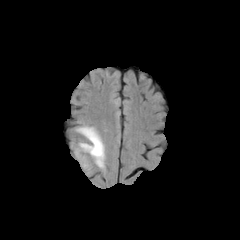
FLAIR magnetic resonance.
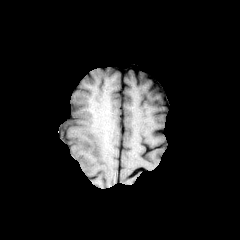
Same slice, T1-weighted MR.
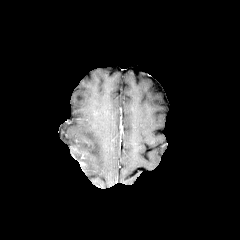
Same slice, post-contrast T1-weighted magnetic resonance.
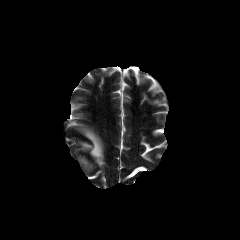
Same slice, T2-weighted MR.
<segmentation>
  <edema>x1=79, y1=127, x2=103, y2=166</edema>
</segmentation>